Field of view 240 mm wide, 1.00 mm slice spacing
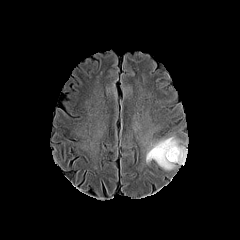
FLAIR MR.
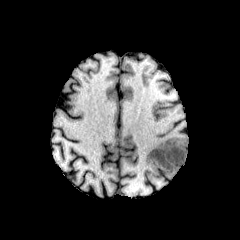
T1-weighted MR image.
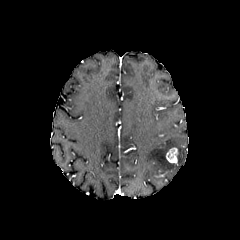
Post-contrast T1-weighted MR.
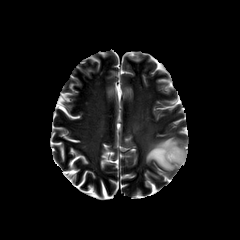
T2-weighted MR image.
Segmented structures:
- non-enhancing tumor core: 167,147,178,160
- enhancing tumor: 166,153,176,163
- edema: 146,136,187,170